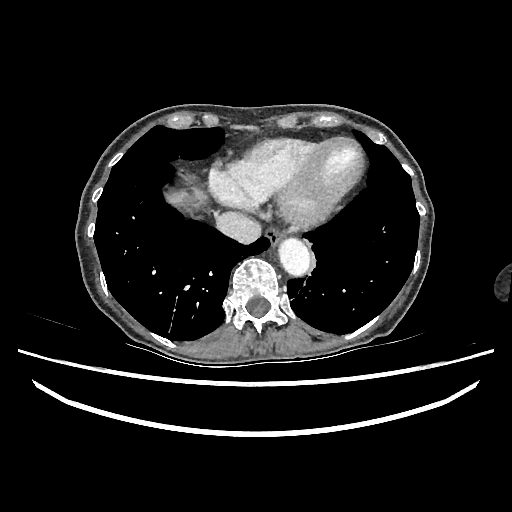 CT, Liver
{"liver": ["(169,191,185,203)", "(194,187,206,199)"]}